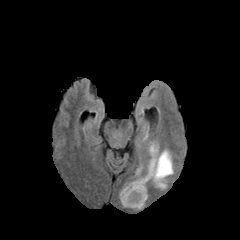
FLAIR magnetic resonance.
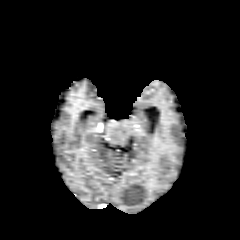
T1-weighted MR.
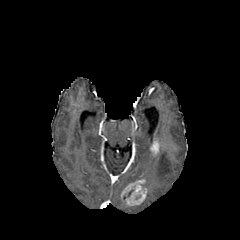
Post-contrast T1-weighted MR image.
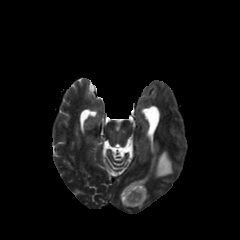
T2-weighted MR image.
240x240 px
enhancing_tumor:
  - [150, 141, 159, 153]
  - [120, 177, 147, 207]
edema:
  - [146, 150, 173, 189]